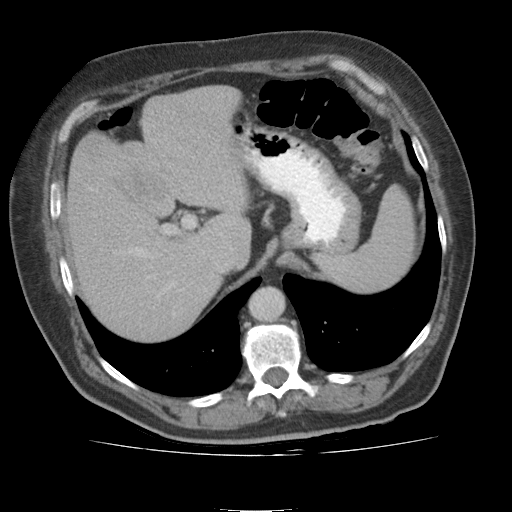
CT image
The liver is located at <box>68,87,247,340</box>. The focal liver lesion lies within <box>121,171,166,202</box>.